Image size 240x240; Image width 240 mm; Head
FLAIR magnetic resonance.
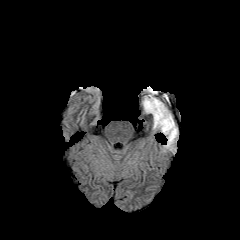
T1-weighted MR image.
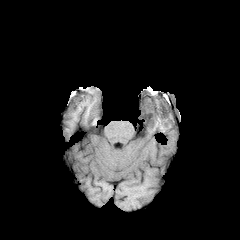
Post-contrast T1-weighted MR.
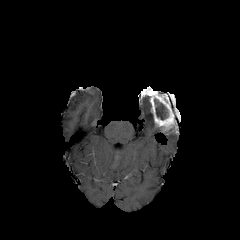
T2-weighted MR.
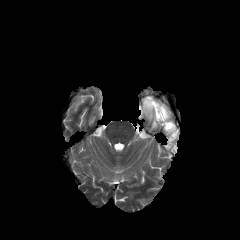
2 edema regions appear at region(141, 98, 150, 114); region(163, 133, 177, 152). The enhancing tumor is bounded by region(141, 91, 177, 133). 3 non-enhancing tumor core regions are located at region(156, 104, 166, 119); region(146, 90, 167, 100); region(141, 95, 151, 107).